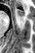 35x53 px | Hippocampus | MRI
anterior_hippocampus:
  - (17,9,24,16)